38x48; Magnetic resonance
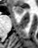
Anterior hippocampus at box(13, 6, 23, 13).